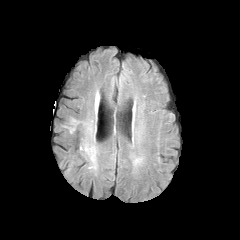
FLAIR MR image.
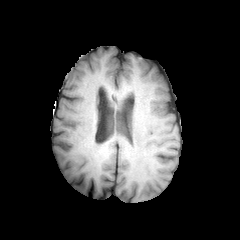
T1-weighted MR.
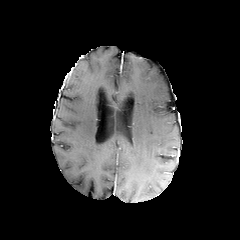
Post-contrast T1-weighted MR of the same slice.
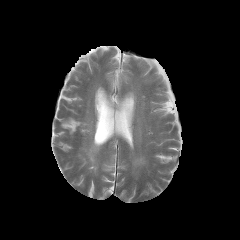
T2-weighted MR image.
{
  "edema": [
    "x1=133 y1=157 x2=143 y2=166"
  ]
}